Slice 107/155. 240x240 px.
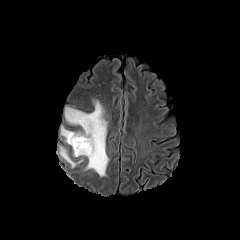
FLAIR MR image.
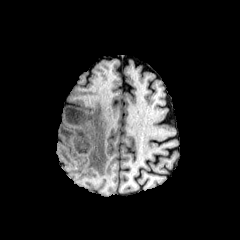
T1-weighted MR image of the same slice.
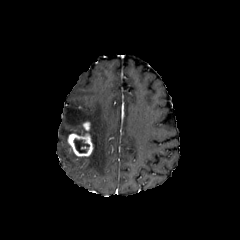
Post-contrast T1-weighted MRI.
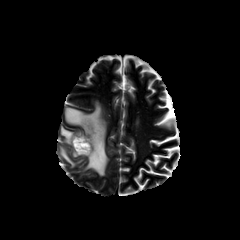
T2-weighted MR.
{"non-enhancing_tumor_core": ["74,137,89,153"], "enhancing_tumor": ["66,121,94,157"], "edema": ["64,100,109,177", "59,147,74,168", "60,125,72,141"]}